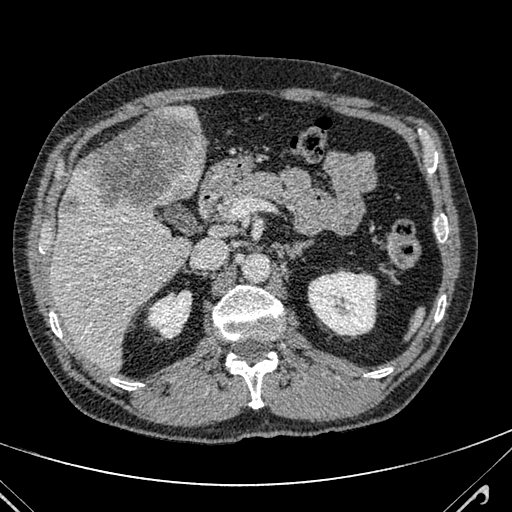
CT slice, Abdomen, Image size 512x512

Liver = [x1=52, y1=157, x2=205, y2=371], [x1=167, y1=107, x2=204, y2=138].
Hepatic lesion = [x1=60, y1=191, x2=76, y2=211], [x1=80, y1=109, x2=205, y2=208].